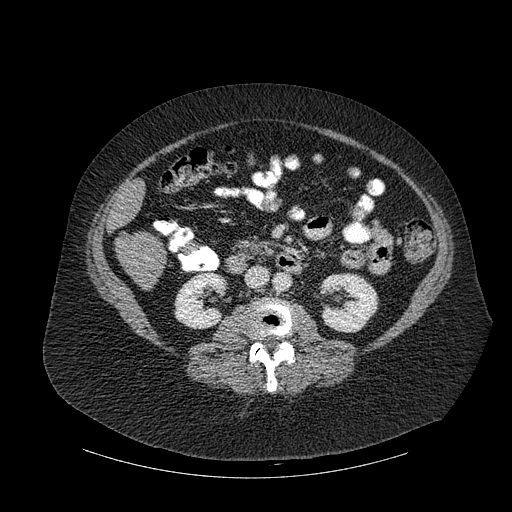
Image size 512x512 | CT image
2 kidney regions are bounded by 322 274 376 332, 175 273 224 328. 2 bone regions are bounded by 250 342 294 391, 249 300 294 339. 2 liver regions are bounded by 115 230 167 290, 108 179 145 230.